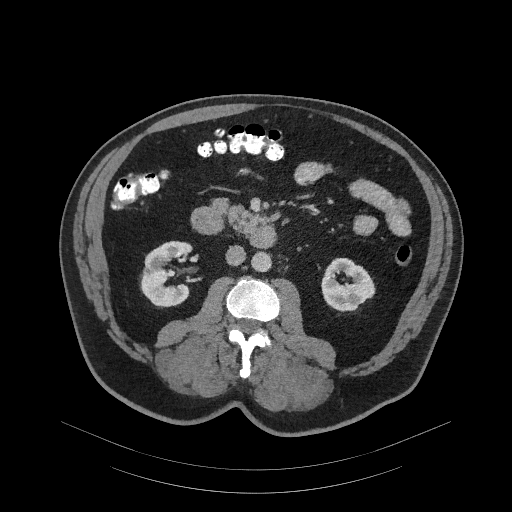

Computed tomography, 512x512
The pancreas lies within 212, 198, 268, 234.